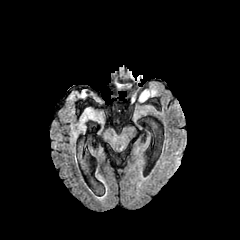
FLAIR MRI.
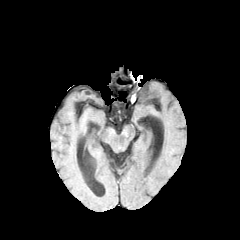
T1-weighted MRI of the same slice.
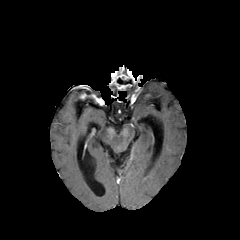
Post-contrast T1-weighted MR image.
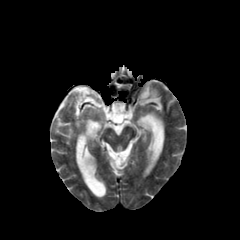
T2-weighted MR image.
240x240 px.
The edema is bounded by [x1=141, y1=90, x2=155, y2=100].